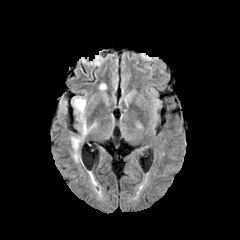
FLAIR MR.
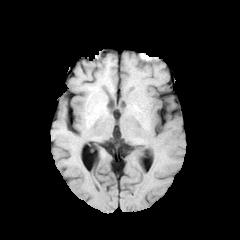
T1-weighted magnetic resonance.
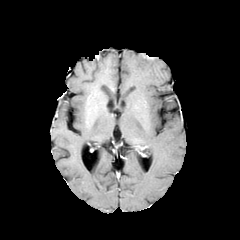
Post-contrast T1-weighted MR of the same slice.
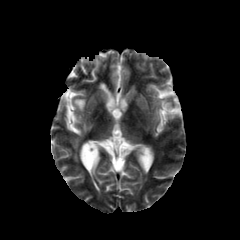
Same slice, T2-weighted MRI.
240x240 px; Brain
edema:
  - x1=71, y1=136, x2=80, y2=160
  - x1=98, y1=82, x2=106, y2=91
  - x1=71, y1=96, x2=93, y2=137